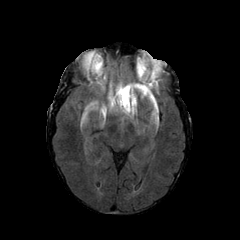
FLAIR MR.
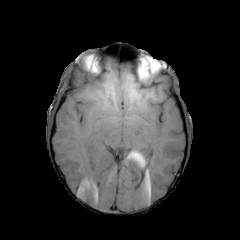
T1-weighted MR.
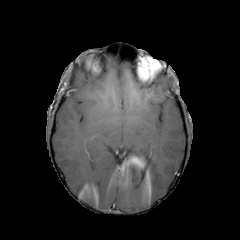
Post-contrast T1-weighted MR of the same slice.
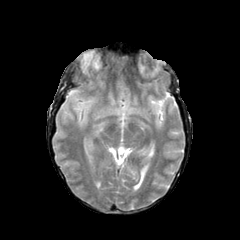
T2-weighted MR.
Brain
• edema: {"x1": 118, "y1": 86, "x2": 135, "y2": 114}, {"x1": 137, "y1": 72, "x2": 159, "y2": 113}, {"x1": 84, "y1": 102, "x2": 92, "y2": 116}
• non-enhancing tumor core: {"x1": 142, "y1": 68, "x2": 149, "y2": 79}